240x240; Field of view 240x240 mm
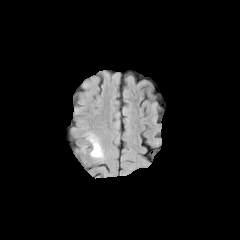
FLAIR magnetic resonance.
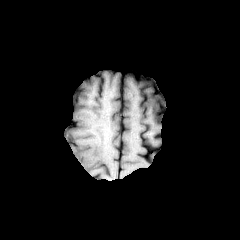
Same slice, T1-weighted MR image.
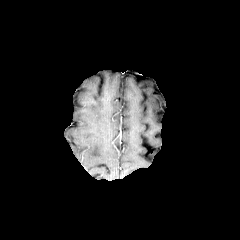
Post-contrast T1-weighted MRI.
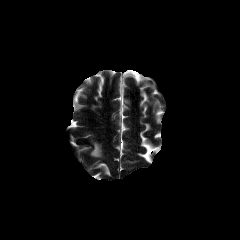
T2-weighted MRI of the same slice.
Edema at (91,143,101,156).